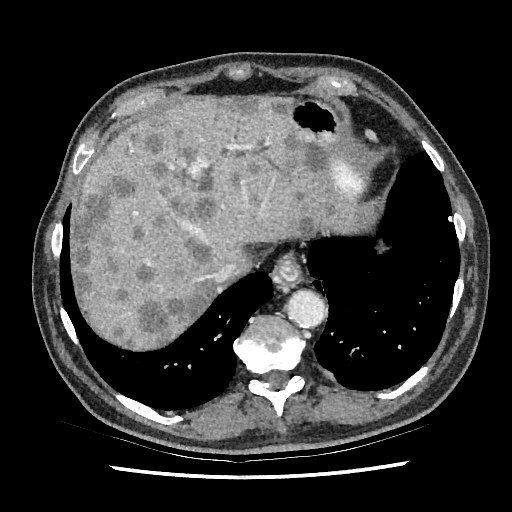 CT slice
The liver is bounded by (left=72, top=97, right=356, bottom=349). The largest 15 focal liver lesion regions (of 19) are located at (left=228, top=173, right=241, bottom=187), (left=136, top=279, right=214, bottom=339), (left=152, top=161, right=174, bottom=175), (left=283, top=131, right=326, bottom=173), (left=129, top=120, right=165, bottom=152), (left=116, top=290, right=126, bottom=300), (left=138, top=265, right=155, bottom=281), (left=72, top=175, right=137, bottom=302), (left=298, top=217, right=315, bottom=231), (left=112, top=325, right=135, bottom=346), (left=152, top=192, right=216, bottom=229), (left=133, top=226, right=144, bottom=240), (left=227, top=97, right=261, bottom=112), (left=271, top=100, right=288, bottom=115), (left=186, top=240, right=209, bottom=262).